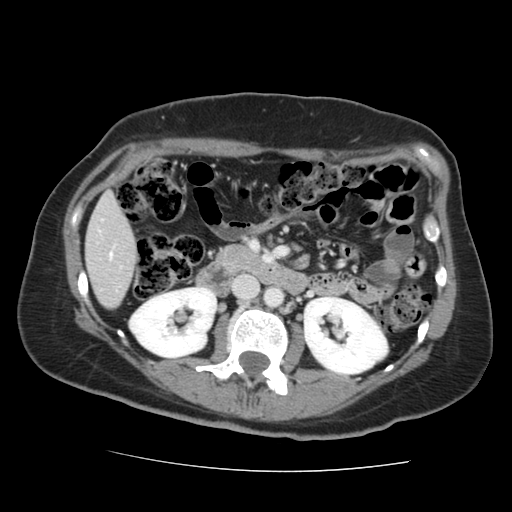

Computed tomography. Abdomen.
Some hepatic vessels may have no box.
hepatic_vessel:
  - [x1=109, y1=253, x2=111, y2=259]